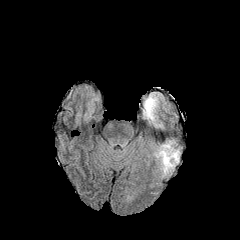
FLAIR MR.
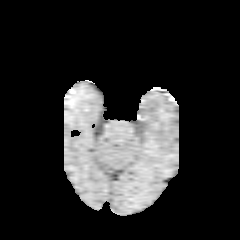
Same slice, T1-weighted MR image.
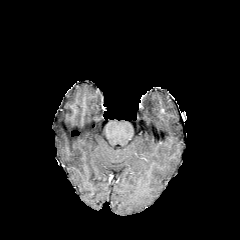
Post-contrast T1-weighted MRI.
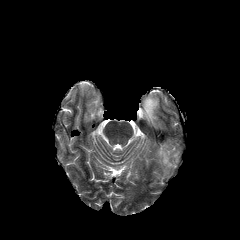
T2-weighted MRI of the same slice.
Brain
Annotated regions:
• edema: left=153, top=140, right=182, bottom=179; left=141, top=92, right=166, bottom=128